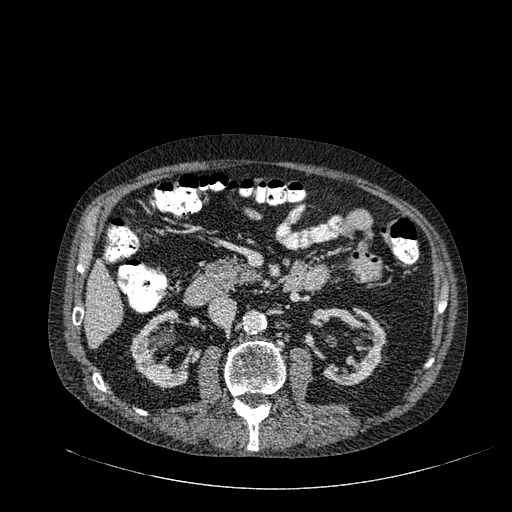
Liver. CT scan slice. liver:
  - (86,260,121,348)
kidney:
  - (130,310,195,388)
  - (323,308,386,385)
  - (189,317,199,326)